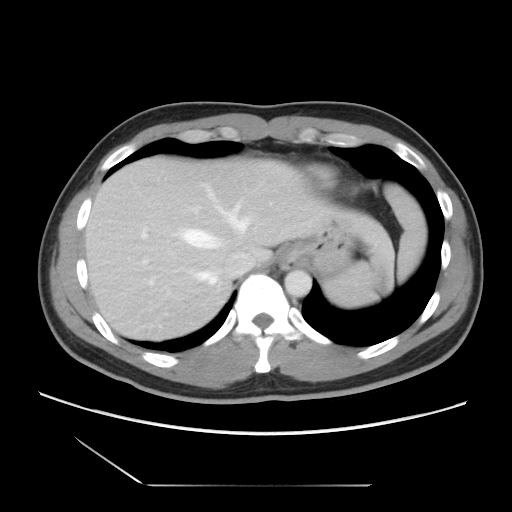
Liver. CT slice. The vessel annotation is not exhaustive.
- hepatic vessel: l=184, t=230, r=213, b=247; l=142, t=232, r=145, b=236; l=197, t=272, r=215, b=282; l=202, t=185, r=254, b=232